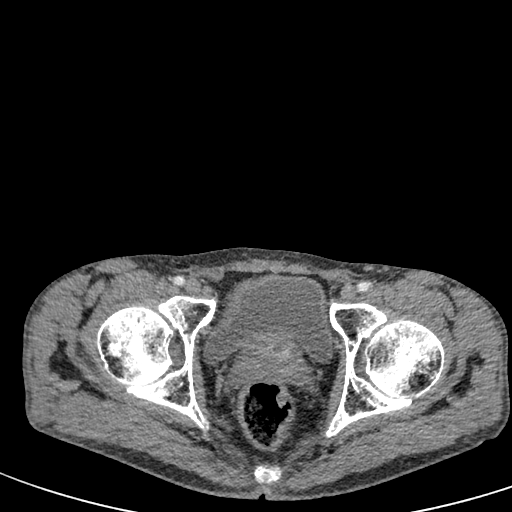
CT image, Lower abdomen
Urinary bladder — x1=203 y1=273 x2=333 y2=364.